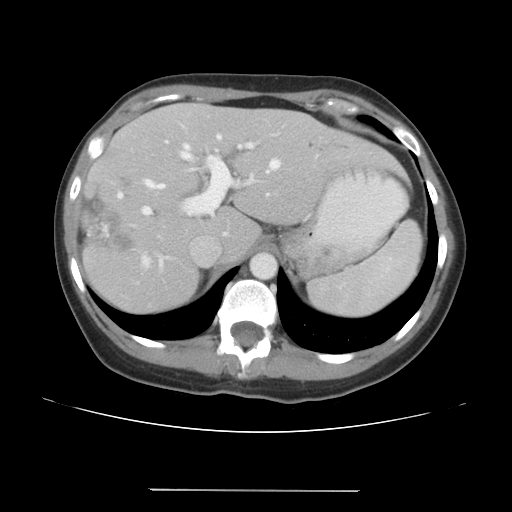
CT scan slice; Abdomen

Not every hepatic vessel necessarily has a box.
10 hepatic vessel regions appear at <box>238,142,256,148</box>, <box>266,158,280,172</box>, <box>145,180,163,188</box>, <box>181,125,186,129</box>, <box>154,253,168,271</box>, <box>180,150,239,215</box>, <box>164,140,168,142</box>, <box>141,253,152,269</box>, <box>179,142,194,161</box>, <box>141,205,151,215</box>. The liver tumor is located at <box>81,196,133,249</box>.